Head, Image width 240 mm
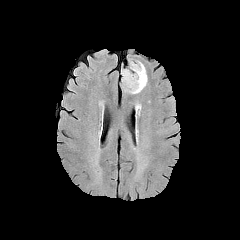
FLAIR MR image.
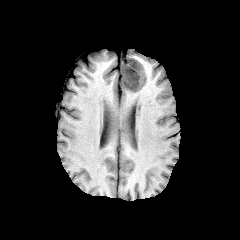
Same slice, T1-weighted MRI.
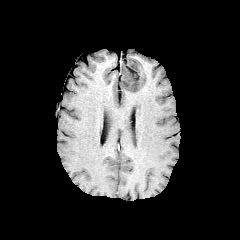
Post-contrast T1-weighted MR.
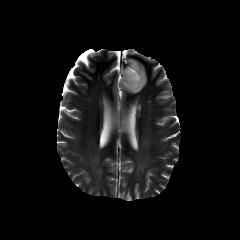
Same slice, T2-weighted MR.
{"edema": ["<box>122,63,147,93</box>"], "non-enhancing_tumor_core": ["<box>121,60,143,91</box>"]}